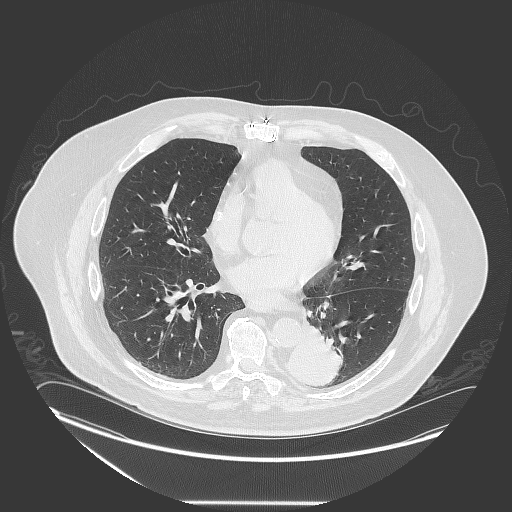
CT scan slice, 512x512 px
Segmented structures:
* lung tumor: 287,305,346,388